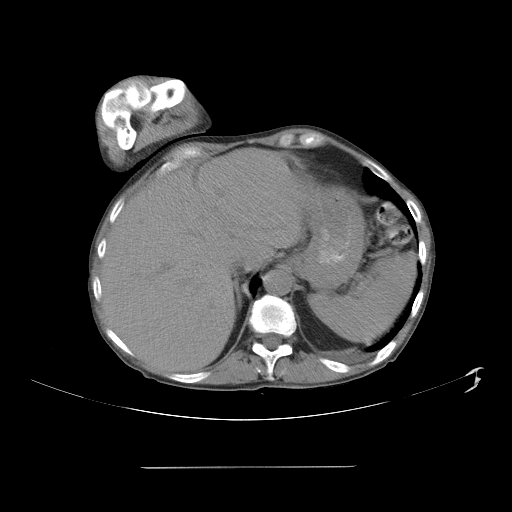

CT slice
Spleen: bounding box (311,253,416,340).